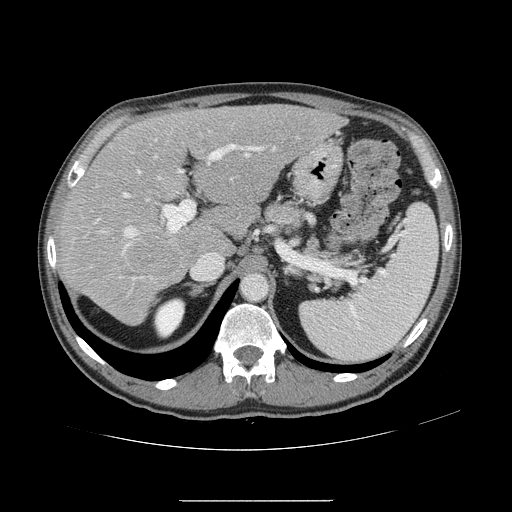

Abdomen | CT

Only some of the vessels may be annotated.
{"partial": true, "liver_tumor": ["(x1=128, y1=238, x2=177, y2=276)"], "hepatic_vessel": {"n_total": 20, "boxes": ["(x1=245, y1=152, x2=248, y2=156)", "(x1=131, y1=277, x2=135, y2=280)", "(x1=102, y1=231, x2=107, y2=233)", "(x1=273, y1=147, x2=274, y2=149)", "(x1=164, y1=200, x2=193, y2=231)", "(x1=140, y1=277, x2=144, y2=278)", "(x1=121, y1=242, x2=129, y2=255)", "(x1=208, y1=144, x2=236, y2=162)", "(x1=95, y1=218, x2=100, y2=222)", "(x1=247, y1=147, x2=262, y2=150)", "(x1=177, y1=170, x2=181, y2=172)", "(x1=137, y1=170, x2=140, y2=172)", "(x1=124, y1=227, x2=136, y2=239)", "(x1=209, y1=130, x2=210, y2=132)", "(x1=123, y1=192, x2=128, y2=196)"]}}